CT scan slice.
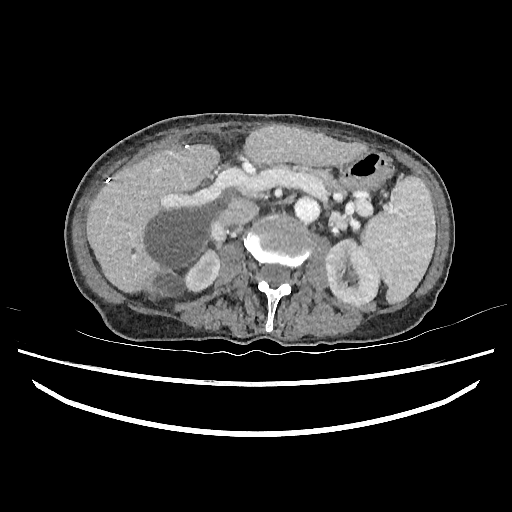
Hepatic lesion — x1=143 y1=190 x2=229 y2=298.
Kidney — x1=325 y1=240 x2=379 y2=306, x1=186 y1=250 x2=219 y2=290, x1=212 y1=225 x2=219 y2=238.
Liver — x1=86 y1=144 x2=219 y2=296, x1=245 y1=126 x2=362 y2=166.